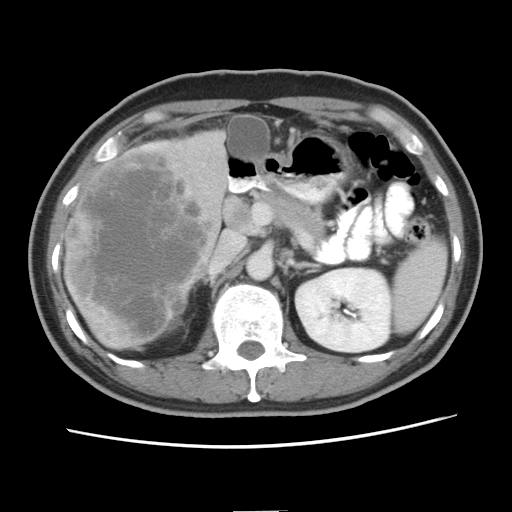 CT image | Liver

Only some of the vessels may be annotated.
• liver tumor: bbox(66, 151, 218, 342)